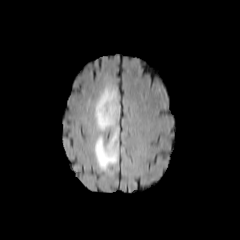
FLAIR MR image.
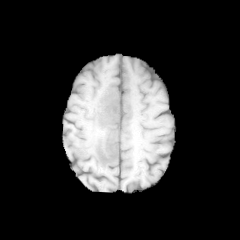
Same slice, T1-weighted MR.
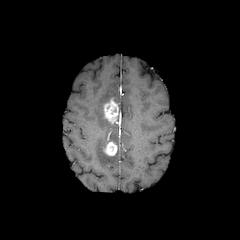
Same slice, post-contrast T1-weighted MR.
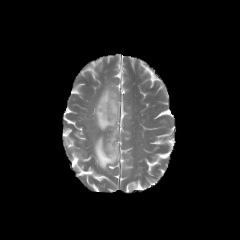
T2-weighted MRI.
Head.
2 enhancing tumor regions are bounded by l=104, t=141, r=117, b=156; l=103, t=97, r=119, b=125. 2 edema regions appear at l=95, t=135, r=118, b=171; l=95, t=86, r=119, b=144.